FLAIR magnetic resonance.
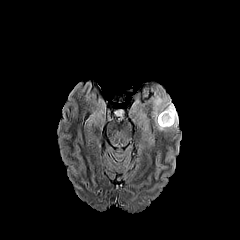
T1-weighted MR image.
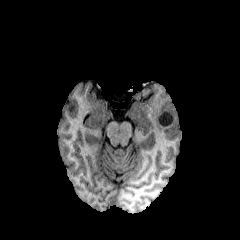
Post-contrast T1-weighted MR image.
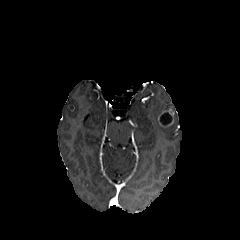
T2-weighted MR.
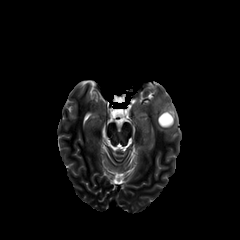
Brain | Image size 240x240
2 edema regions are bounded by 131:104:151:141, 148:85:178:135. The non-enhancing tumor core is at 160:112:172:125. The enhancing tumor lies within 157:107:174:127.